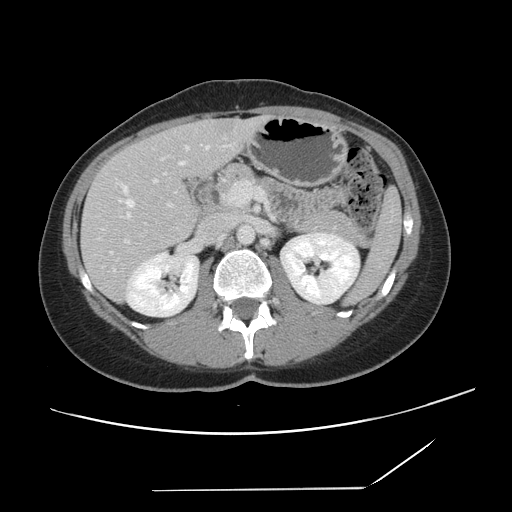
Image size 512x512; CT slice
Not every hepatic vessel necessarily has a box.
hepatic_vessel:
  - <bbox>223, 145, 231, 147</bbox>
  - <bbox>125, 240, 128, 242</bbox>
  - <bbox>102, 228, 103, 229</bbox>
  - <bbox>120, 184, 127, 192</bbox>
  - <bbox>119, 199, 133, 206</bbox>
  - <bbox>168, 202, 171, 205</bbox>
  - <bbox>161, 158, 163, 159</bbox>
  - <bbox>186, 146, 187, 148</bbox>
  - <bbox>206, 146, 208, 148</bbox>
  - <bbox>114, 269, 115, 270</bbox>
  - <bbox>126, 213, 130, 218</bbox>
  - <bbox>180, 161, 184, 164</bbox>
  - <bbox>110, 251, 112, 253</bbox>
  - <bbox>154, 180, 156, 181</bbox>